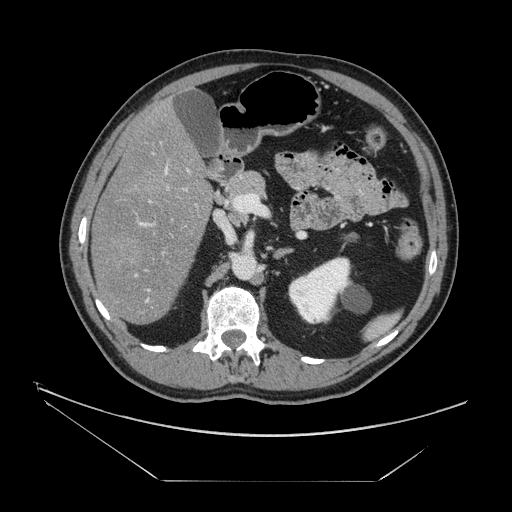

CT image

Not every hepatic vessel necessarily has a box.
hepatic vessel: left=165, top=168, right=167, bottom=172; left=140, top=223, right=146, bottom=224